Slice 60 of 124; CT image; Abdomen

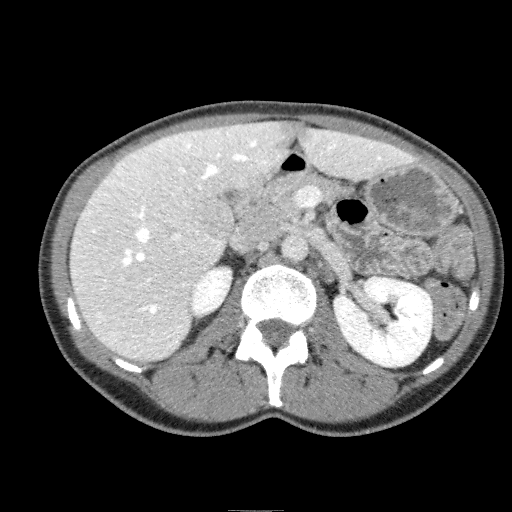

2 kidney regions appear at [191,268,230,314], [334,277,432,366]. 2 liver regions are located at [70,120,286,360], [300,128,412,179]. 2 hepatic lesion regions appear at [274,121,311,150], [192,199,232,240].